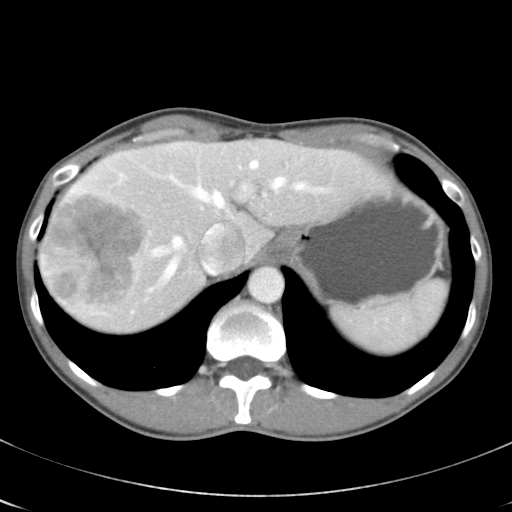 Abdomen, CT scan slice
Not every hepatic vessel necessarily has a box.
{"hepatic_vessel": ["152:248:168:256", "163:259:177:280", "209:229:213:234", "174:237:181:247", "251:161:257:167", "296:183:304:189", "192:185:223:205", "242:185:245:189", "168:175:179:183", "272:178:284:189", "149:289:152:290"], "liver_tumor": ["41:192:151:307"]}